512x512, Field of view 442x442 mm, CT scan slice

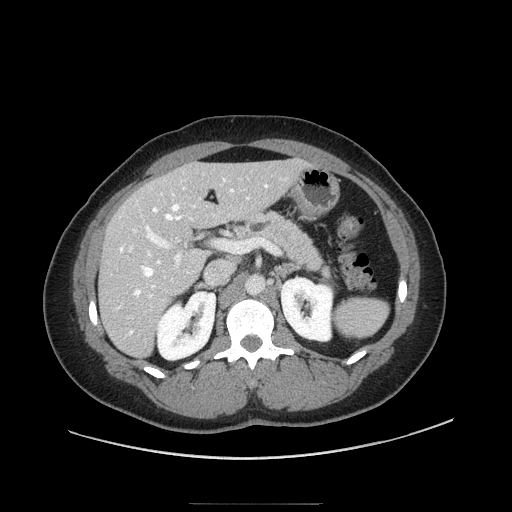
{"pancreas": ["[232, 210, 335, 285]"]}